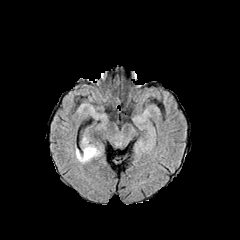
FLAIR MR.
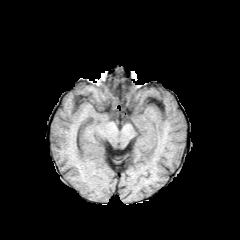
T1-weighted MRI.
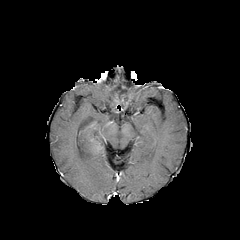
Post-contrast T1-weighted MRI.
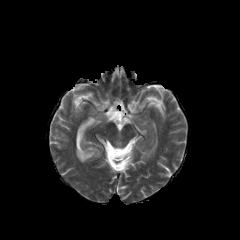
Same slice, T2-weighted MR.
Head
{
  "edema": [
    "rect(76, 137, 101, 162)"
  ]
}